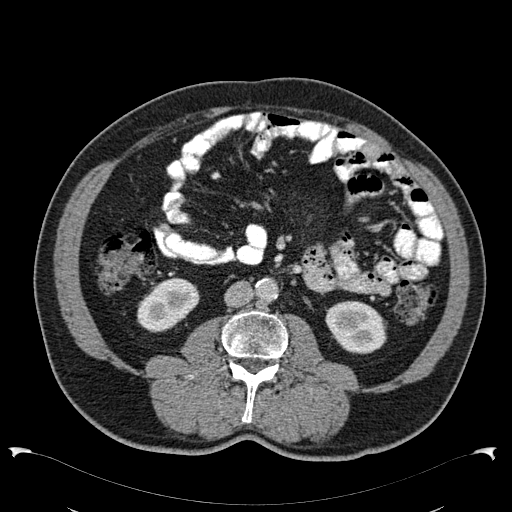

Abdomen | 512x512 px | CT
2 kidney regions are bounded by rect(325, 301, 385, 353); rect(137, 278, 198, 331).